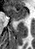

MR, Medial temporal lobe
<segmentation>
  <anterior_hippocampus>bbox(9, 6, 26, 20)</anterior_hippocampus>
</segmentation>